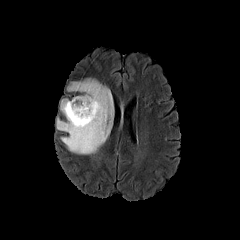
FLAIR magnetic resonance.
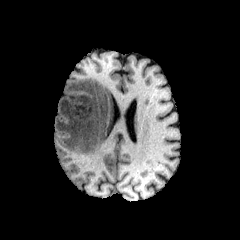
T1-weighted magnetic resonance.
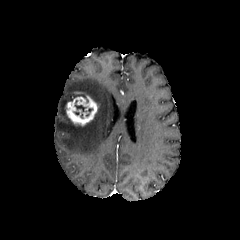
Post-contrast T1-weighted magnetic resonance.
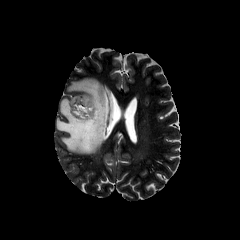
Same slice, T2-weighted magnetic resonance.
Image size 240x240
2 edema regions appear at 56,78,113,154; 60,98,69,117. The enhancing tumor appears at 66,96,98,126.